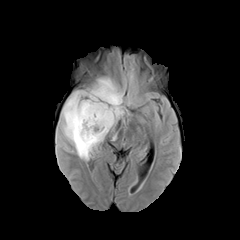
FLAIR magnetic resonance.
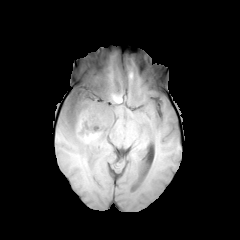
T1-weighted MRI.
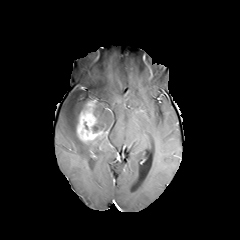
Post-contrast T1-weighted MR image.
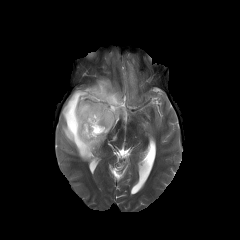
T2-weighted MRI.
Brain
• enhancing tumor: bbox(77, 100, 105, 143)
• edema: bbox(55, 78, 127, 160)
• non-enhancing tumor core: bbox(92, 108, 105, 132)